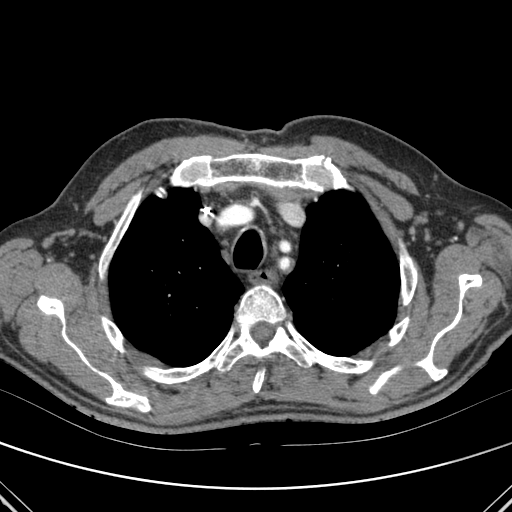 CT

lung:
  - 282, 190, 399, 356
  - 109, 188, 244, 366
bone:
  - 99, 191, 141, 278
  - 95, 370, 150, 411
  - 388, 317, 409, 345
  - 369, 370, 398, 394
  - 417, 274, 482, 380
  - 400, 243, 417, 305
  - 157, 188, 165, 196
  - 101, 316, 124, 352
  - 143, 285, 373, 383
  - 37, 295, 89, 366
  - 253, 369, 264, 392
  - 171, 153, 350, 191